FLAIR magnetic resonance.
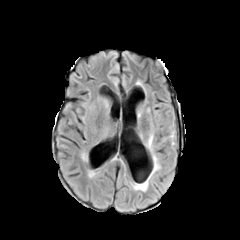
T1-weighted MRI.
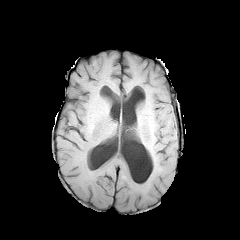
Post-contrast T1-weighted magnetic resonance.
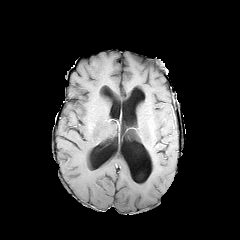
T2-weighted MR image.
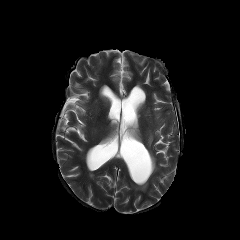
Head. 240x240 px.
Edema at bbox=[133, 134, 160, 191].